FLAIR MR.
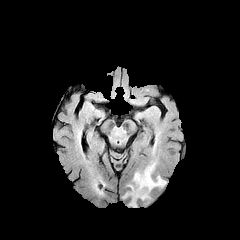
T1-weighted MR image.
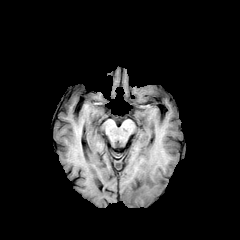
Post-contrast T1-weighted MR image.
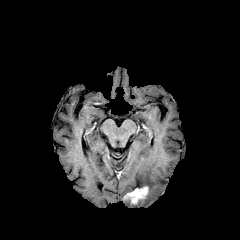
T2-weighted MR image.
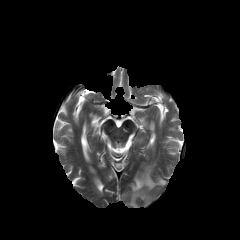
Edema: bounding box x1=134 y1=161 x2=166 y2=191.
Enhancing tumor: bounding box x1=123 y1=186 x2=148 y2=204.